MR | Slice 31/42 | Hippocampus
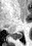

The posterior hippocampus lies within x1=10 y1=33 x2=21 y2=39.